Computed tomography, Abdomen 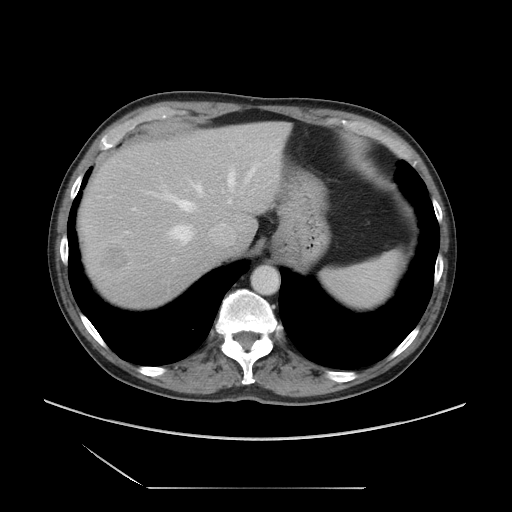

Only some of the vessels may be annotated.
Liver tumor — 95,241,133,278.
Hepatic vessel — 229,143,233,145; 222,190,223,192; 241,192,242,193; 245,163,260,182; 227,172,234,191; 170,225,192,244; 146,191,194,210; 125,231,128,232; 229,199,231,202; 211,225,237,240; 132,208,136,209; 172,258,173,260; 191,182,202,196.